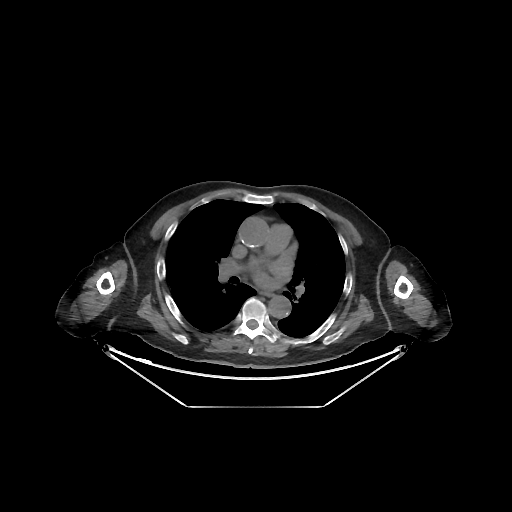
CT
bone:
  - <bbox>344, 279, 351, 293</bbox>
  - <bbox>236, 298, 278, 341</bbox>
  - <bbox>165, 295, 181, 322</bbox>
  - <bbox>244, 194, 273, 203</bbox>
  - <bbox>175, 335, 187, 343</bbox>
  - <bbox>394, 276, 413, 298</bbox>
  - <bbox>96, 272, 114, 294</bbox>
  - <bbox>323, 329, 343, 344</bbox>
  - <bbox>285, 316, 334, 343</bbox>
  - <bbox>157, 260, 165, 278</bbox>
lung:
  - <bbox>165, 199, 345, 337</bbox>